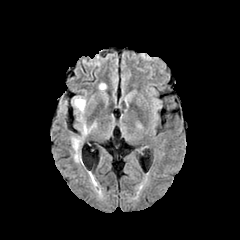
FLAIR MRI.
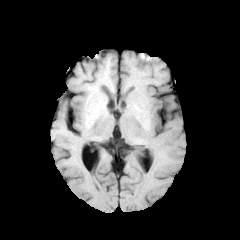
T1-weighted magnetic resonance of the same slice.
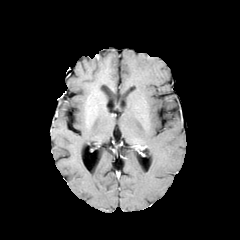
Post-contrast T1-weighted MRI of the same slice.
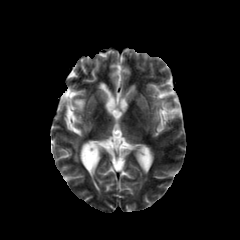
Same slice, T2-weighted MRI.
Brain
Edema at x1=98 y1=82 x2=106 y2=93, x1=72 y1=96 x2=93 y2=136, x1=72 y1=138 x2=81 y2=161.